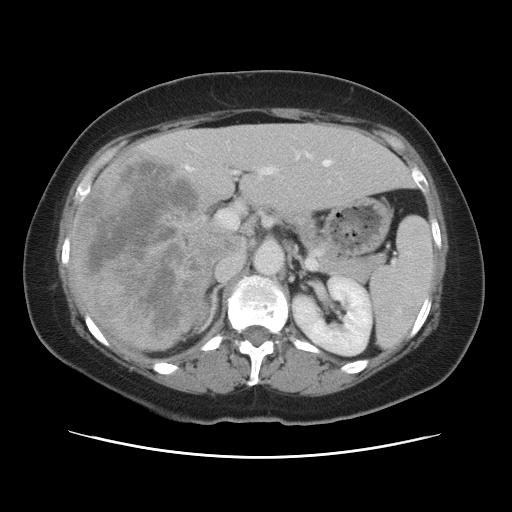

Liver; CT scan slice; 512x512
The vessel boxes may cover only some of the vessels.
The liver tumor lies within x1=75, y1=150, x2=212, y2=349. 8 hepatic vessel regions are bounded by x1=186, y1=166, x2=192, y2=170; x1=260, y1=167, x2=276, y2=173; x1=296, y1=151, x2=310, y2=158; x1=323, y1=160, x2=331, y2=165; x1=231, y1=171, x2=235, y2=173; x1=217, y1=257, x2=242, y2=281; x1=216, y1=203, x2=243, y2=229; x1=314, y1=250, x2=321, y2=252.